Field of view 360 mm wide, 1.25 mm slice spacing, Computed tomography, Slice index 80, Pelvis 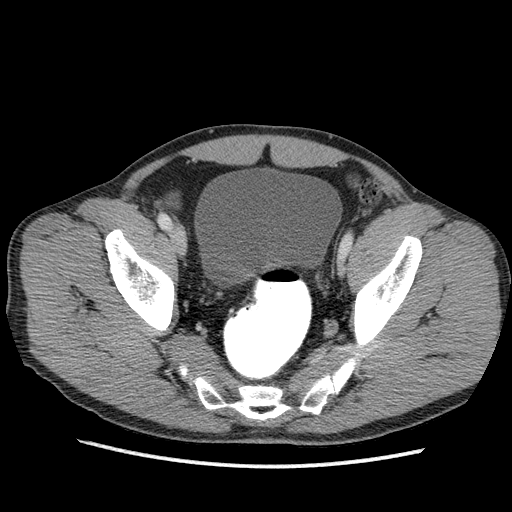 The urinary bladder is bounded by x1=194, y1=168, x2=342, y2=287.